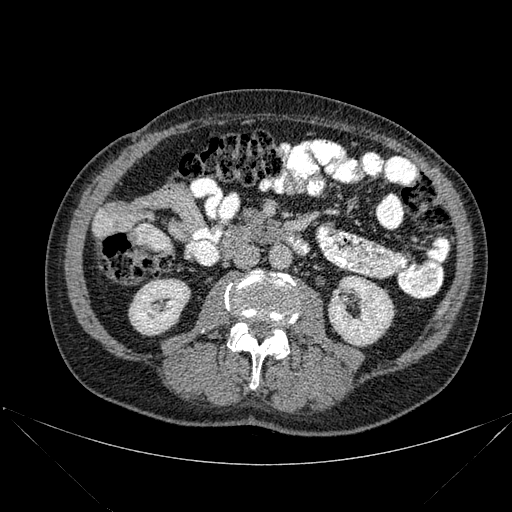

CT slice
kidney: bbox=[129, 279, 189, 334]; bbox=[328, 276, 393, 345] | bone: bbox=[224, 271, 297, 388]